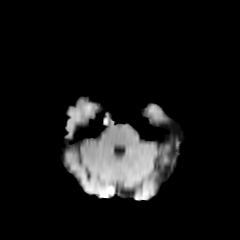
FLAIR MR.
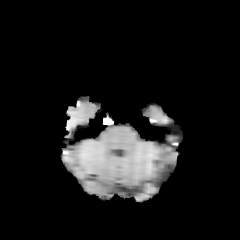
T1-weighted MRI.
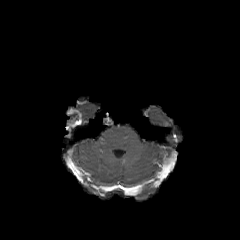
Post-contrast T1-weighted MR image.
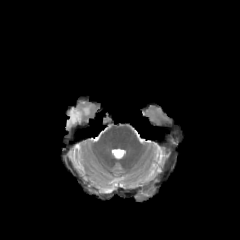
Same slice, T2-weighted MR.
Image size 240x240
{"enhancing_tumor": ["l=65, t=108, r=82, b=129"]}